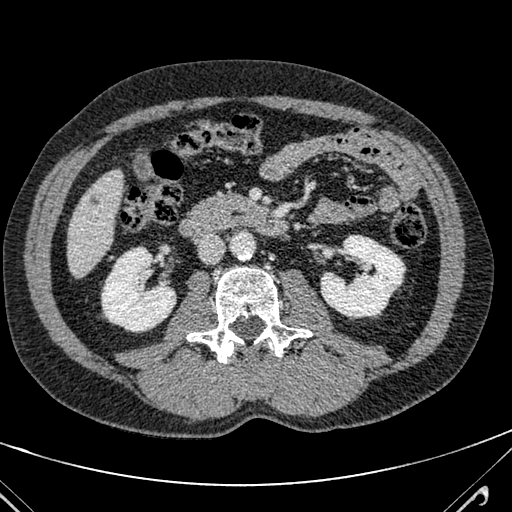

CT scan slice

Segmented structures:
- liver: [x1=67, y1=170, x2=122, y2=276]
- liver lesion: [x1=90, y1=196, x2=98, y2=203]